Field of view 339x339 mm; Computed tomography
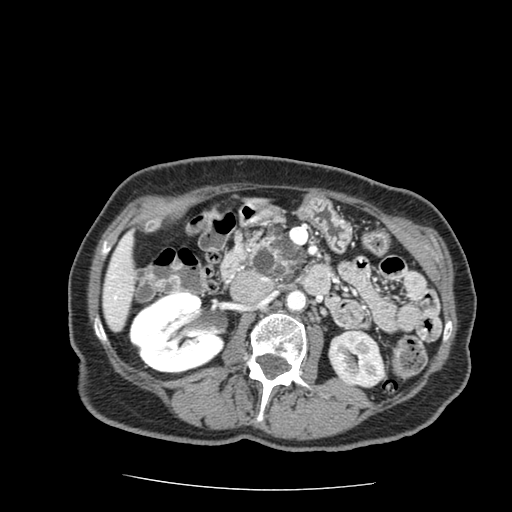
2 pancreas regions are bounded by x1=245, y1=224, x2=294, y2=272; x1=266, y1=251, x2=308, y2=285. The pancreatic tumor lies within x1=254, y1=241, x2=306, y2=278.